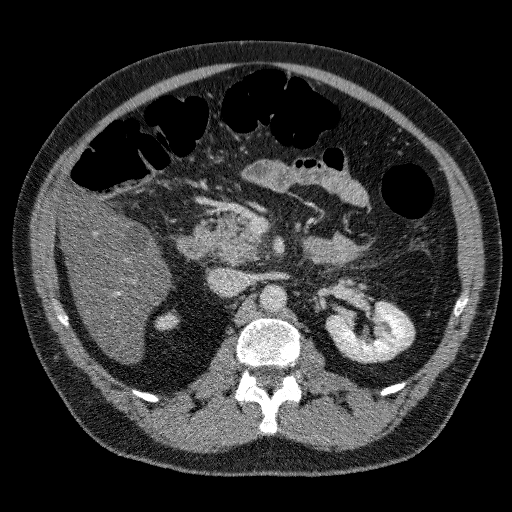 512x512 | Computed tomography

<segmentation>
  <liver>58,191,169,361</liver>
  <focal_liver_lesion>121,224,151,256</focal_liver_lesion>
  <kidney>327,302,413,361</kidney>
</segmentation>